240x240 px; Brain
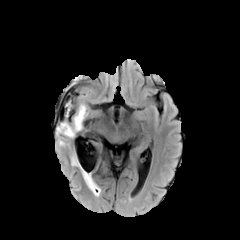
FLAIR magnetic resonance.
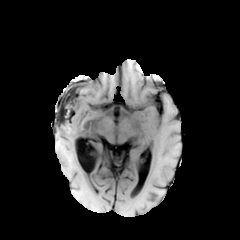
Same slice, T1-weighted magnetic resonance.
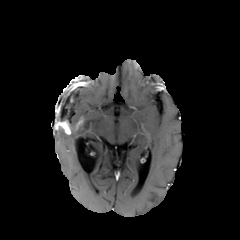
Same slice, post-contrast T1-weighted magnetic resonance.
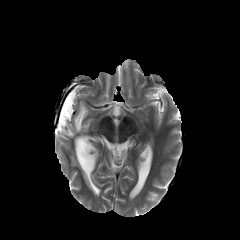
T2-weighted MR.
Edema: bbox=[81, 168, 100, 195]; bbox=[71, 156, 79, 166]; bbox=[56, 101, 88, 144].
Enhancing tumor: bbox=[56, 120, 70, 133].